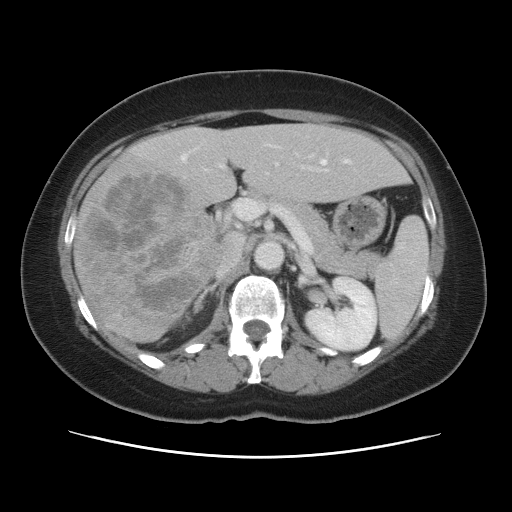

Liver. Computed tomography. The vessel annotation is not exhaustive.
<segmentation>
  <liver_tumor>81,165,216,330</liver_tumor>
  <hepatic_vessel>267,144,272,146; 345,160,350,163; 321,160,328,171; 218,258,238,276; 301,166,304,168; 233,198,266,220; 182,154,186,159; 219,164,223,167; 271,205,312,252; 275,163,277,165</hepatic_vessel>
</segmentation>